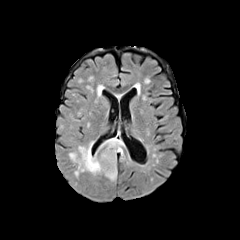
FLAIR MR image.
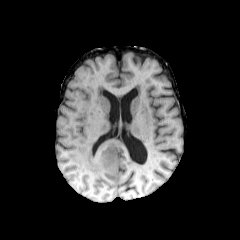
Same slice, T1-weighted MRI.
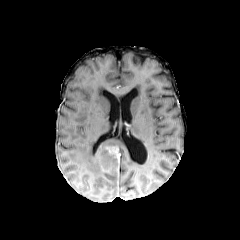
Post-contrast T1-weighted MR image of the same slice.
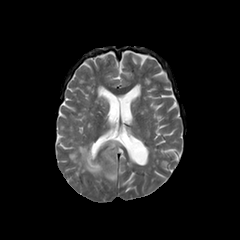
T2-weighted MR image.
Head
enhancing tumor: 106 147 120 171 | non-enhancing tumor core: 97 147 117 174 | edema: 69 130 125 180